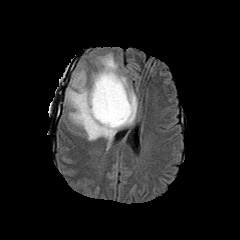
FLAIR MR image.
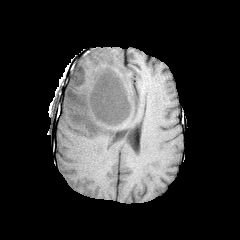
T1-weighted MR.
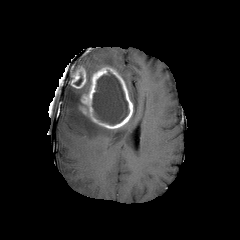
Post-contrast T1-weighted MRI.
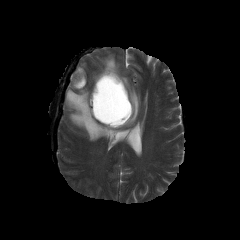
T2-weighted magnetic resonance.
240x240
Annotated regions:
• non-enhancing tumor core: left=92, top=74, right=129, bottom=125
• edema: left=64, top=53, right=137, bottom=150
• enhancing tumor: left=79, top=66, right=133, bottom=128; left=70, top=65, right=87, bottom=88